FLAIR MRI.
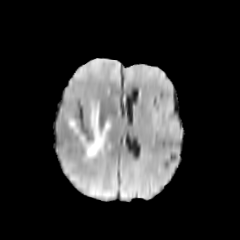
T1-weighted MR image.
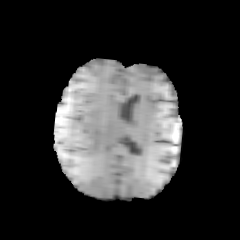
Post-contrast T1-weighted MR.
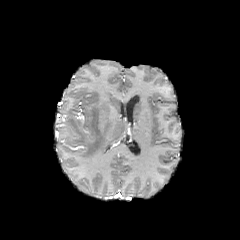
T2-weighted MR.
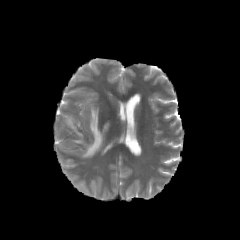
Annotated regions:
- edema: l=66, t=102, r=111, b=158